FLAIR MRI.
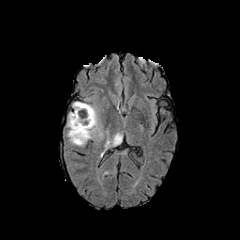
T1-weighted MR.
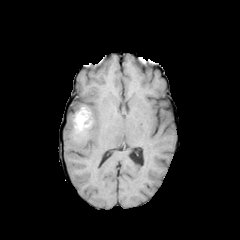
Post-contrast T1-weighted MRI.
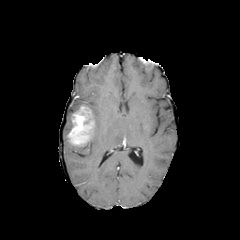
T2-weighted MRI.
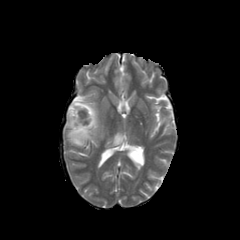
edema:
  - 105, 132, 122, 147
  - 100, 125, 104, 139
  - 72, 101, 98, 140
  - 68, 112, 73, 129
enhancing_tumor:
  - 67, 107, 95, 145
non-enhancing_tumor_core:
  - 80, 111, 90, 125